Slice 119 of 155.
FLAIR magnetic resonance.
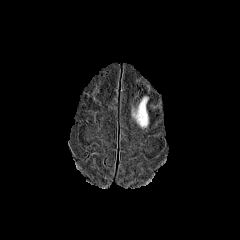
T1-weighted MR.
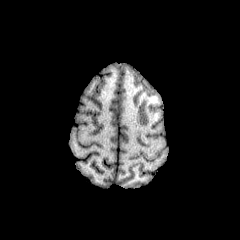
Post-contrast T1-weighted MR image.
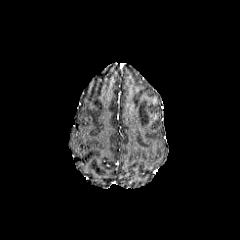
T2-weighted MR.
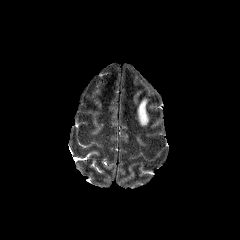
The edema is bounded by x1=132, y1=97, x2=148, y2=127.